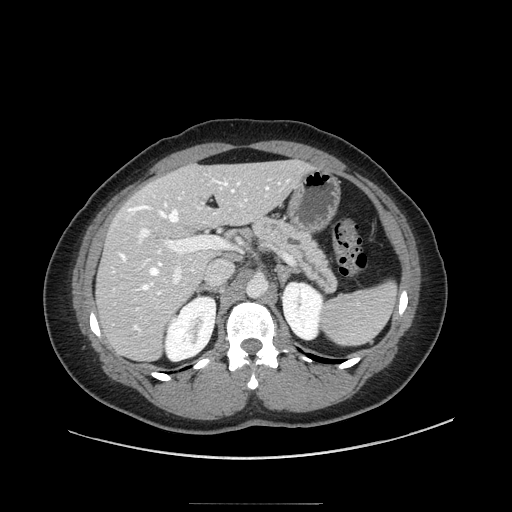
Computed tomography. {"pancreas": ["rect(247, 215, 339, 294)"]}